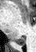

MRI slice
posterior_hippocampus:
  - [14,37,26,45]